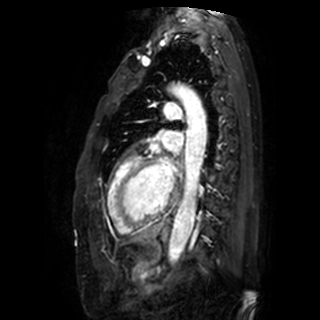 Heart. MRI slice. 320x320 px.

{
  "left_atrium": [
    "(163, 132, 182, 150)",
    "(160, 162, 173, 185)"
  ]
}